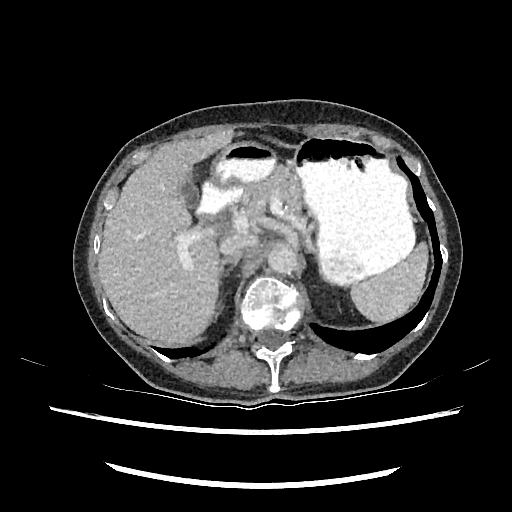

Liver | CT

Liver at region(99, 130, 232, 343).